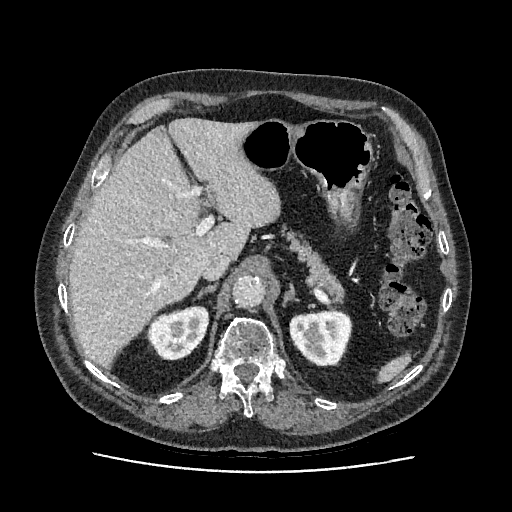
CT slice
The liver is located at box=[69, 120, 278, 367]. 2 kidney regions are located at box=[149, 307, 207, 359]; box=[290, 312, 350, 365].